Field of view 351 mm wide, 1.00 mm slice spacing, Computed tomography, Slice index 108 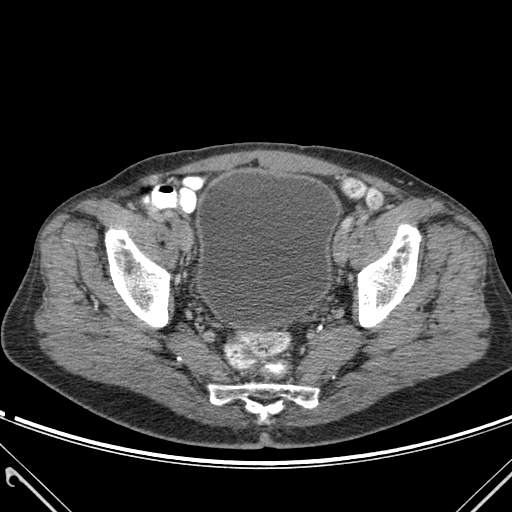 The urinary bladder lies within 199:173:337:323. 4 bone regions appear at 243:397:282:420, 105:229:169:326, 209:384:318:407, 358:224:420:326.